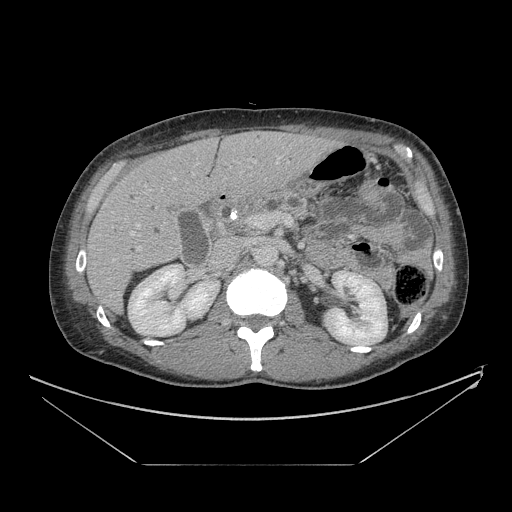 512x512 px; CT scan slice
Pancreas at left=234, top=189, right=312, bottom=232.